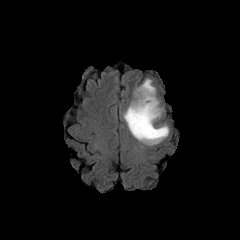
FLAIR magnetic resonance.
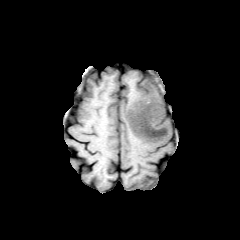
T1-weighted MR of the same slice.
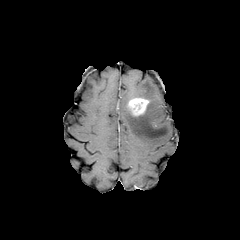
Post-contrast T1-weighted MR of the same slice.
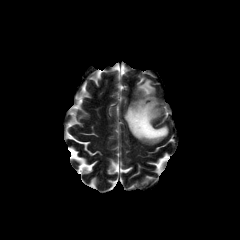
T2-weighted MRI.
Brain
edema: x1=123, y1=79, x2=169, y2=144 | enhancing tumor: x1=128, y1=98, x2=149, y2=116